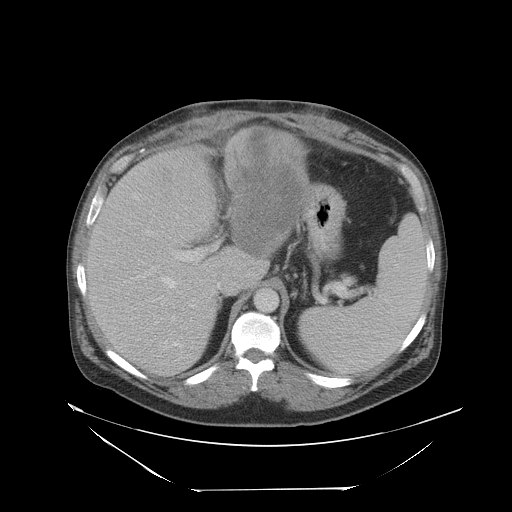 512x512 px. CT.

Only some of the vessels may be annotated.
7 hepatic vessel regions appear at region(173, 342, 180, 345); region(213, 243, 217, 250); region(131, 266, 154, 279); region(132, 194, 138, 200); region(161, 277, 176, 288); region(146, 230, 152, 234); region(172, 248, 201, 261). The liver tumor appears at region(228, 129, 305, 256).